FLAIR MRI.
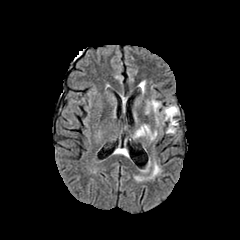
T1-weighted magnetic resonance.
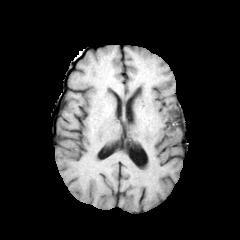
Post-contrast T1-weighted MR.
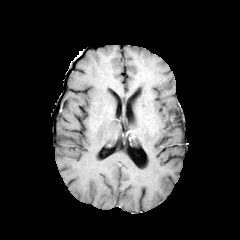
T2-weighted MRI.
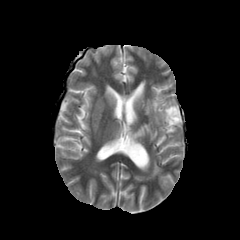
Image size 240x240.
4 edema regions are bounded by 148 100 179 133, 139 82 145 93, 132 125 156 140, 151 164 159 175. The non-enhancing tumor core appears at 168 108 177 121.